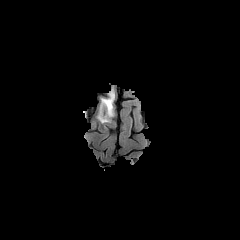
FLAIR magnetic resonance.
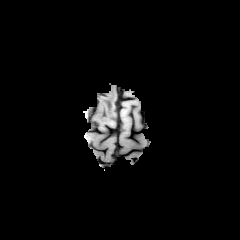
Same slice, T1-weighted magnetic resonance.
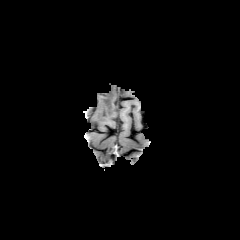
Post-contrast T1-weighted MR of the same slice.
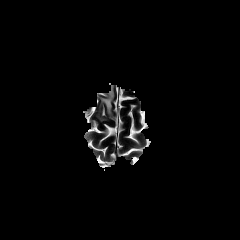
Same slice, T2-weighted MRI.
Brain
Edema: bounding box 98:92:114:121.